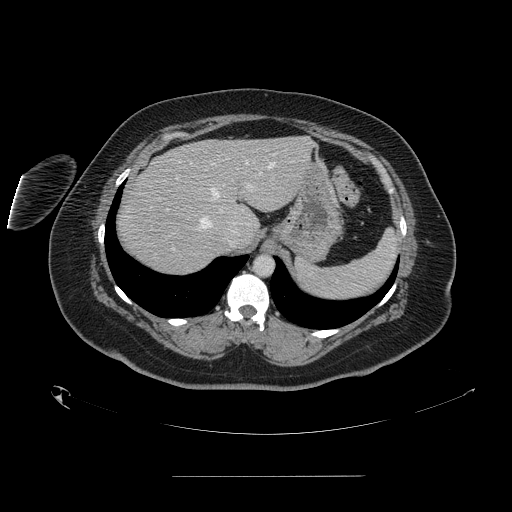
512x512 | Computed tomography | Abdomen

Spleen at {"x1": 295, "y1": 229, "x2": 398, "y2": 300}.